FLAIR MRI.
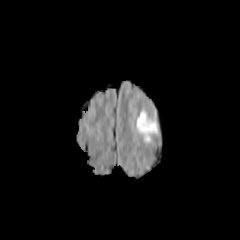
T1-weighted MR image.
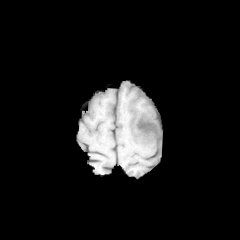
Post-contrast T1-weighted MR image.
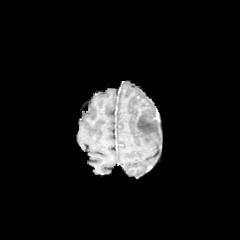
T2-weighted magnetic resonance.
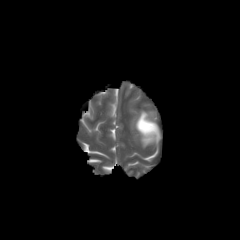
Brain. Image size 240x240.
Findings:
• edema: 136:110:160:146
• non-enhancing tumor core: 138:120:151:128